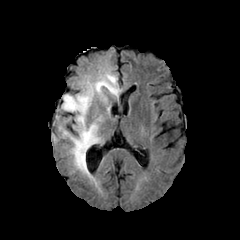
FLAIR MR image.
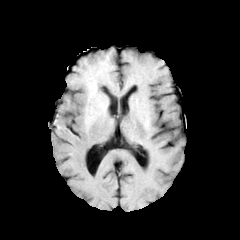
T1-weighted MRI.
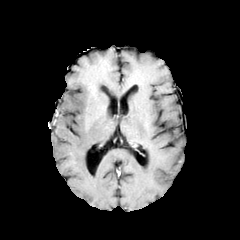
Post-contrast T1-weighted magnetic resonance.
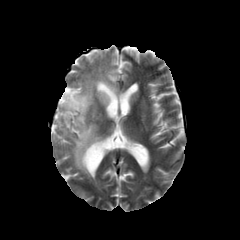
T2-weighted MR.
Annotated regions:
* edema: box(56, 67, 122, 183)
* non-enhancing tumor core: box(87, 77, 102, 105)